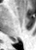

36x50 px, MRI
<segmentation>
  <posterior_hippocampus>13:40:17:41</posterior_hippocampus>
</segmentation>